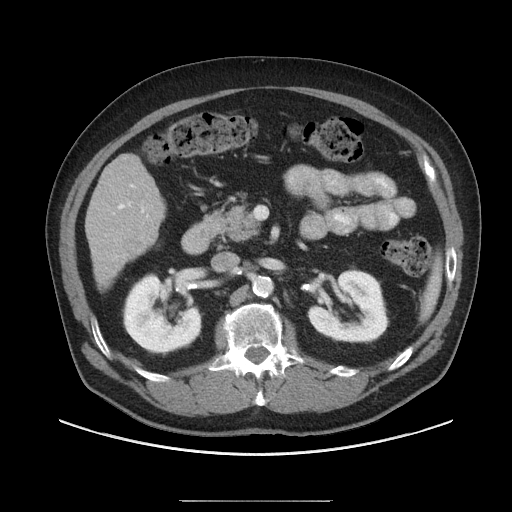
Abdomen; Computed tomography
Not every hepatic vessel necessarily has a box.
The liver tumor appears at box(123, 238, 140, 249). 4 hepatic vessel regions appear at box(141, 208, 143, 212); box(129, 203, 130, 205); box(119, 204, 123, 208); box(131, 185, 134, 186).